Slice index 448. CT slice. Abdomen.
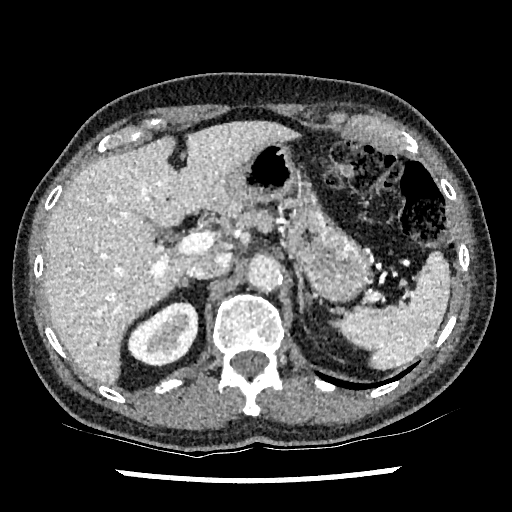
Liver — 45,122,299,384.
Kidney — 129,304,196,364.